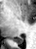
MR, Hippocampus
<segmentation>
  <posterior_hippocampus>bbox=[13, 36, 23, 43]</posterior_hippocampus>
</segmentation>